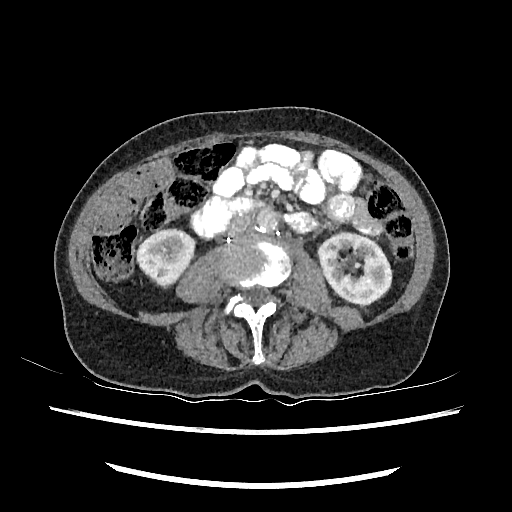
Abdomen, CT scan slice, Image size 512x512

kidney: (x1=137, y1=230, x2=193, y2=284), (x1=319, y1=232, x2=391, y2=303)